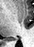 MR image. Hippocampus. 34x47 px.

The posterior hippocampus appears at box=[7, 38, 18, 40].